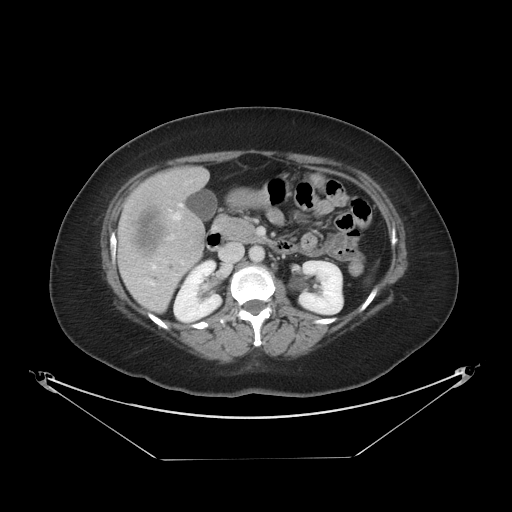 Abdomen. Computed tomography. Image size 512x512. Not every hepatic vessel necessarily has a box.
hepatic vessel: left=168, top=234, right=175, bottom=238; left=172, top=213, right=180, bottom=219; left=150, top=282, right=153, bottom=284; left=179, top=204, right=181, bottom=206; left=152, top=264, right=156, bottom=269 | liver tumor: left=132, top=205, right=167, bottom=255